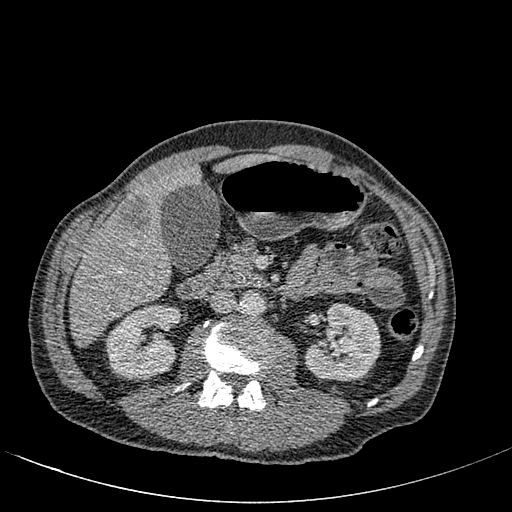 CT. Focal liver lesion = x1=115 y1=197 x2=151 y2=235.
Kidney = x1=106 y1=305 x2=180 y2=378, x1=305 y1=303 x2=380 y2=380.
Liver = x1=217 y1=155 x2=275 y2=172, x1=71 y1=164 x2=200 y2=346.